Brain, Slice index 86, 240x240 px
FLAIR MRI.
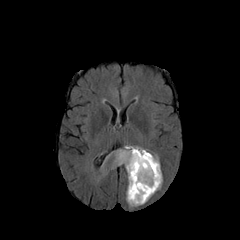
T1-weighted MR image.
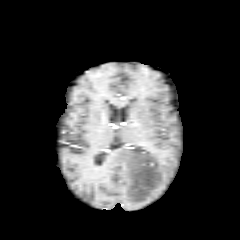
Post-contrast T1-weighted MR image.
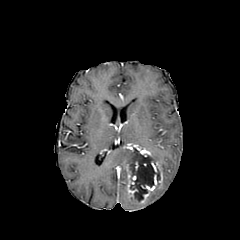
T2-weighted magnetic resonance.
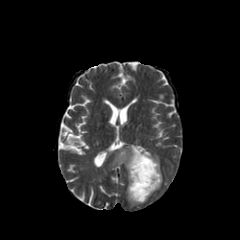
<segmentation>
  <enhancing_tumor>(x1=141, y1=161, x2=162, y2=202), (x1=127, y1=144, x2=151, y2=156), (x1=128, y1=185, x2=137, y2=198)</enhancing_tumor>
  <edema>(x1=111, y1=146, x2=130, y2=169), (x1=126, y1=183, x2=160, y2=206), (x1=149, y1=150, x2=159, y2=163)</edema>
  <non-enhancing_tumor_core>(x1=126, y1=147, x2=160, y2=203)</non-enhancing_tumor_core>
</segmentation>